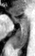
MR image | Hippocampus

The anterior hippocampus is at <box>13,16,28,23</box>. The posterior hippocampus is located at <box>12,24,29,48</box>.